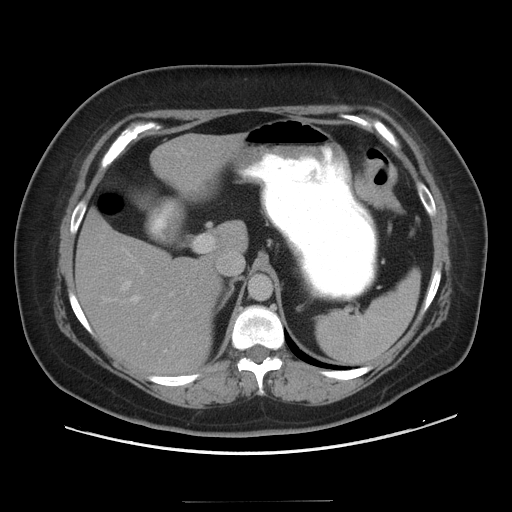

Image size 512x512; CT

{"colon_tumor": ["<box>354,159,401,211</box>"]}